Brain; Image width 240 mm; 240x240 px
FLAIR MRI.
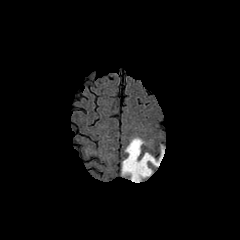
T1-weighted magnetic resonance.
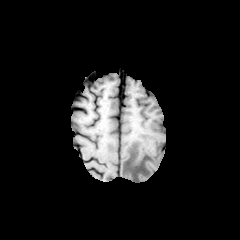
Post-contrast T1-weighted magnetic resonance.
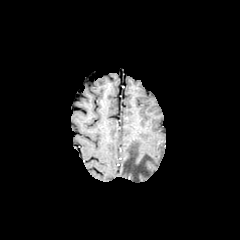
T2-weighted MR image.
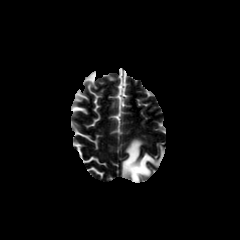
The edema is bounded by <bbox>121, 137, 164, 182</bbox>.